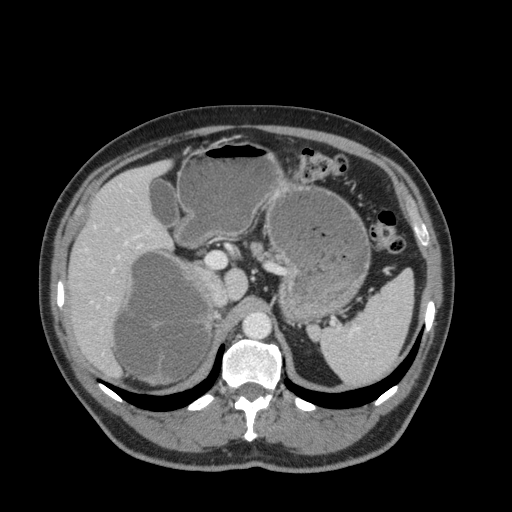

Liver, CT image

{
  "liver": [
    "bbox=[69, 162, 171, 375]",
    "bbox=[226, 270, 246, 298]"
  ]
}